Image width 240 mm.
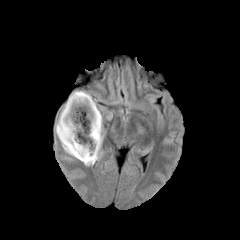
FLAIR MR image.
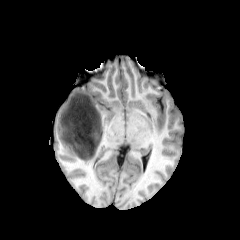
T1-weighted magnetic resonance of the same slice.
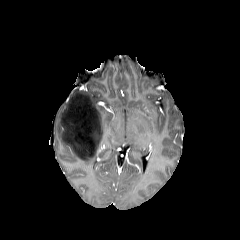
Post-contrast T1-weighted MR image of the same slice.
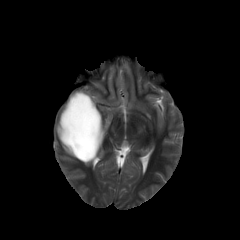
T2-weighted magnetic resonance.
Segmented structures:
• non-enhancing tumor core: <box>60,93,102,160</box>
• edema: <box>68,89,87,101</box>, <box>56,102,75,157</box>, <box>88,93,106,139</box>, <box>78,158,98,165</box>